Field of view 350 mm wide, 0.70 mm slice spacing | Computed tomography 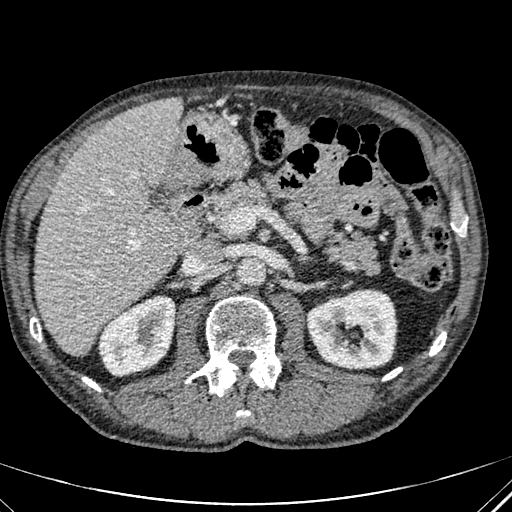

Kidney — rect(308, 291, 395, 367); rect(100, 297, 174, 374).
Liver — rect(34, 97, 199, 356).